Slice 65/565; 512x512; CT slice
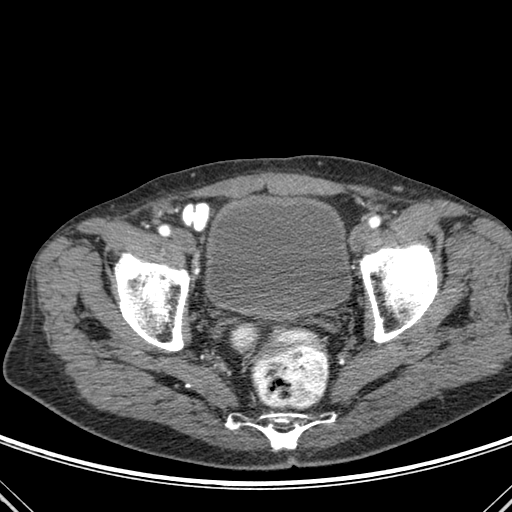

Bone: bounding box bbox(115, 253, 189, 351); bbox(360, 243, 437, 342); bbox(225, 413, 335, 449).
Urinary bladder: bounding box bbox(205, 200, 350, 313).